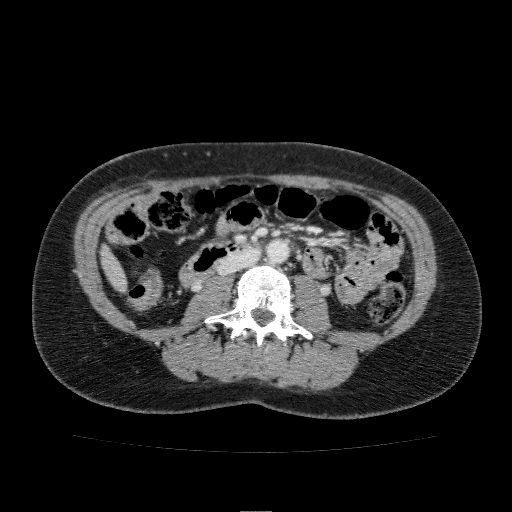
Image size 512x512 | Computed tomography
Liver: x1=101, y1=245, x2=126, y2=291.